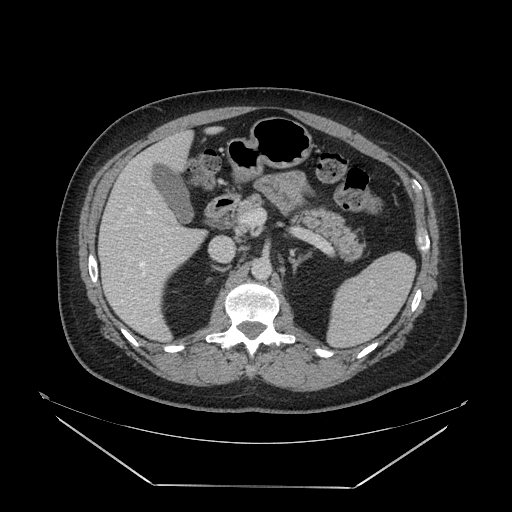 CT image
2 pancreas regions are located at box(295, 210, 362, 259); box(240, 196, 259, 211).